Computed tomography; Image width 429 mm

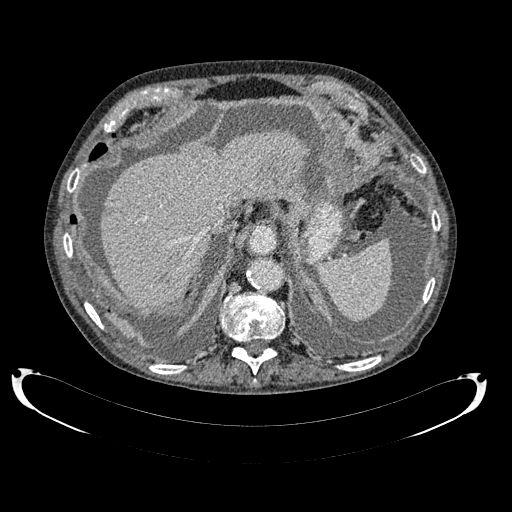 The liver appears at x1=99 y1=130 x2=305 y2=309.